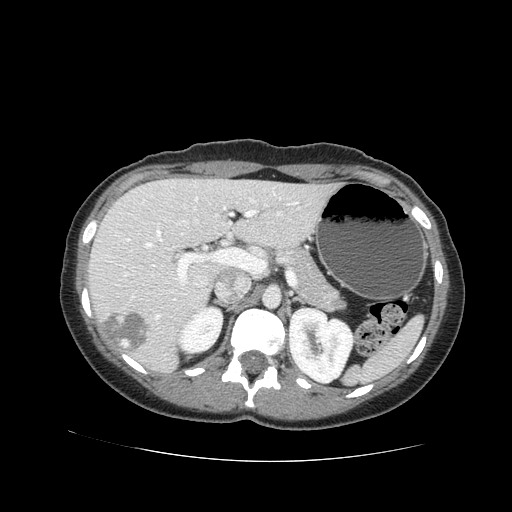
Computed tomography.
The pancreas appears at bbox=[288, 246, 336, 308]. The pancreatic tumor is located at bbox=[318, 289, 344, 312].